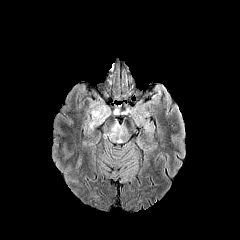
FLAIR magnetic resonance.
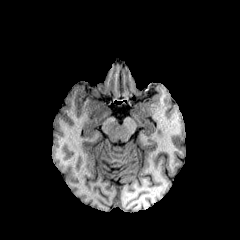
Same slice, T1-weighted MR image.
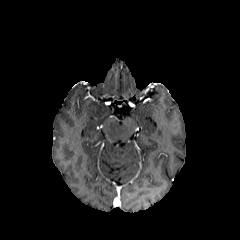
Post-contrast T1-weighted magnetic resonance of the same slice.
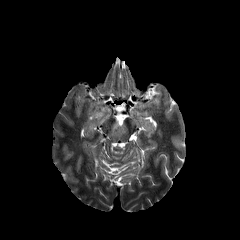
Same slice, T2-weighted magnetic resonance.
Brain.
<segmentation>
  <edema>[90,109,105,127]</edema>
</segmentation>